CT slice. 512x512 px. Abdomen. Slice 110/164.
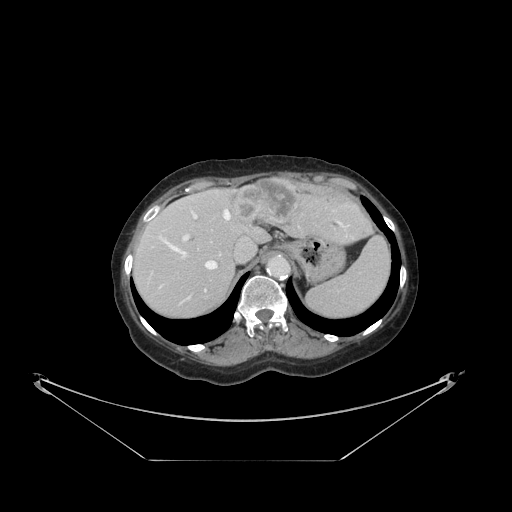 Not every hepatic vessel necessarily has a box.
<segmentation>
  <liver_tumor>(x1=232, y1=179, x2=298, y2=225)</liver_tumor>
  <hepatic_vessel>(x1=191, y1=210, x2=196, y2=218), (x1=235, y1=244, x2=254, y2=261), (x1=223, y1=210, x2=230, y2=220), (x1=205, y1=260, x2=216, y2=269), (x1=183, y1=235, x2=188, y2=240), (x1=156, y1=234, x2=186, y2=257)</hepatic_vessel>
</segmentation>